CT scan slice | Slice 139 of 624 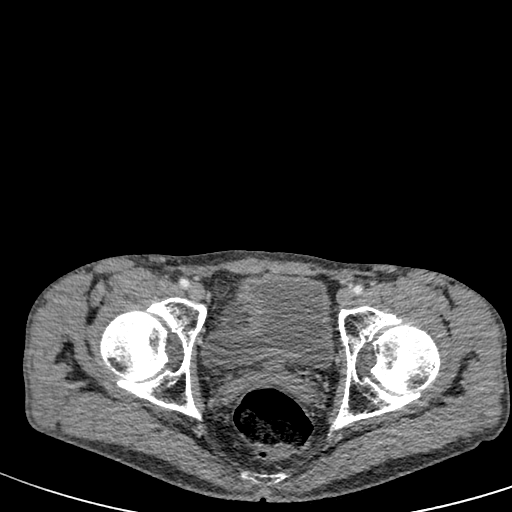 Urinary bladder: bounding box x1=202, y1=273, x2=332, y2=372.